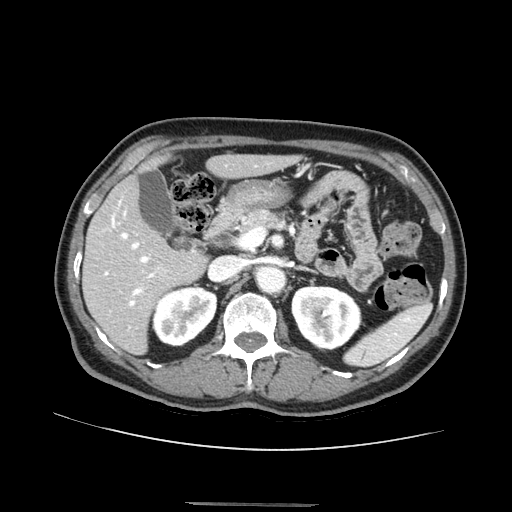
CT image

Pancreas: bounding box [240,211,286,233].